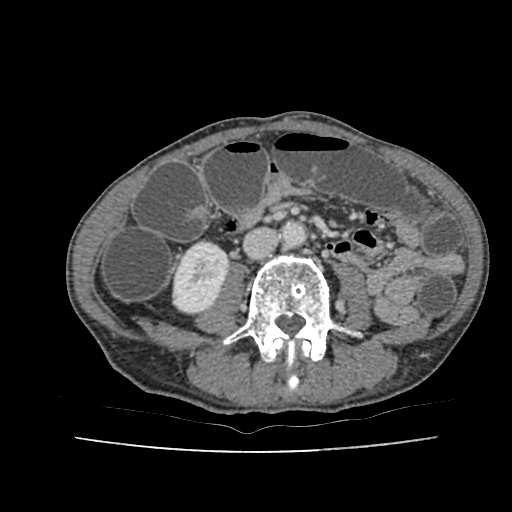
Abdomen; Image size 512x512; Computed tomography
The kidney lies within (174,243,227,311).